Image size 512x512. CT slice.

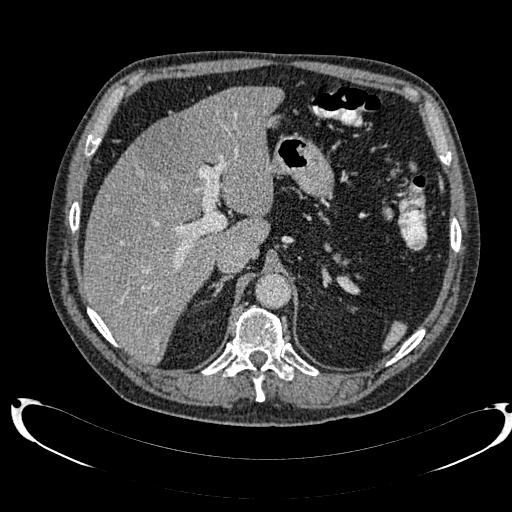
focal liver lesion: (136,118,195,177) | liver: (83,86,284,365)